FLAIR MR.
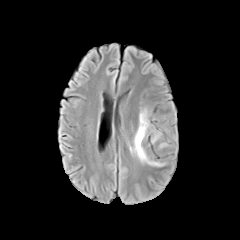
T1-weighted magnetic resonance.
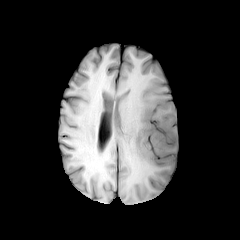
Post-contrast T1-weighted magnetic resonance.
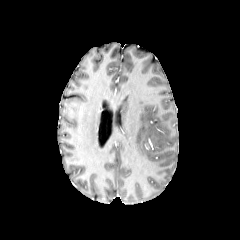
T2-weighted MRI.
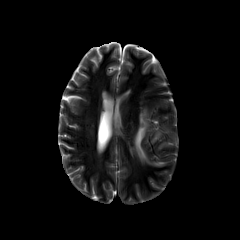
Image size 240x240. Head.
<segmentation>
  <edema>[x1=158, y1=139, x2=172, y2=149], [x1=127, y1=106, x2=170, y2=166]</edema>
</segmentation>